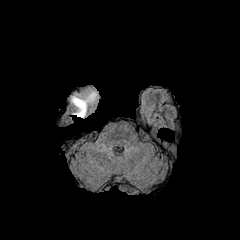
FLAIR magnetic resonance.
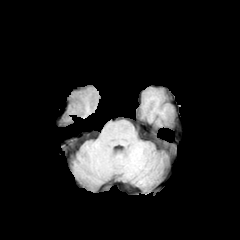
T1-weighted MRI of the same slice.
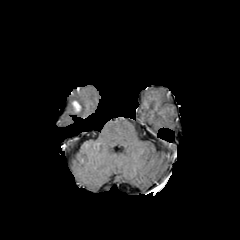
Post-contrast T1-weighted magnetic resonance.
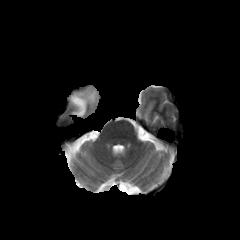
T2-weighted MR of the same slice.
240x240 px
The edema appears at [70,89,98,117]. The enhancing tumor lies within [72,100,81,113].